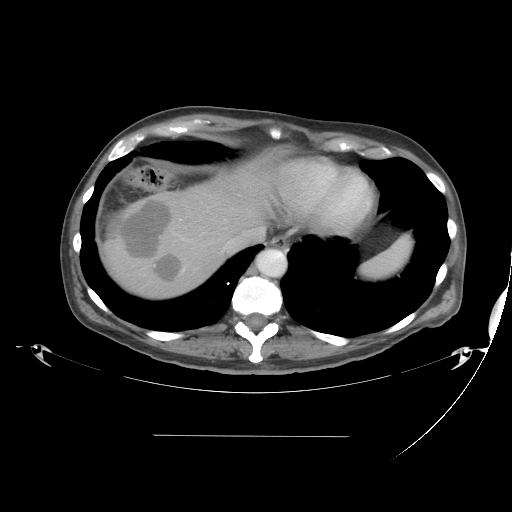
Image size 512x512 | CT slice | Liver
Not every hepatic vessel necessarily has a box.
* hepatic vessel: x1=244, y1=233, x2=246, y2=234; x1=248, y1=230, x2=251, y2=234
* liver tumor: x1=155, y1=256, x2=180, y2=279; x1=116, y1=200, x2=170, y2=258